FLAIR MR image.
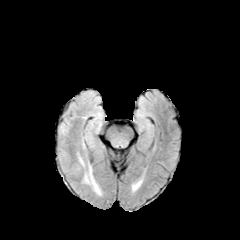
T1-weighted magnetic resonance.
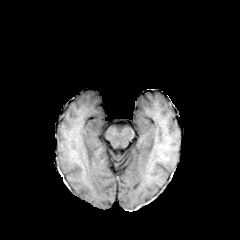
Post-contrast T1-weighted MRI.
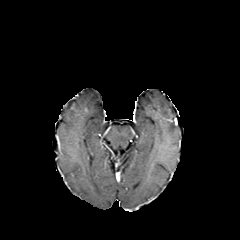
T2-weighted magnetic resonance.
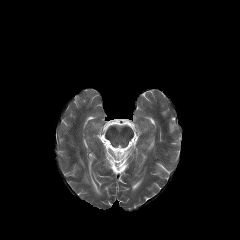
240x240.
The edema is bounded by box=[89, 166, 100, 194].